240x240
FLAIR MR image.
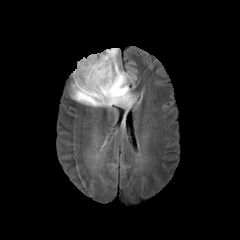
T1-weighted MRI.
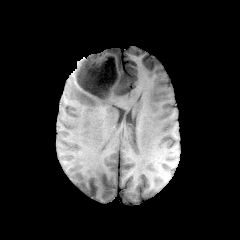
Post-contrast T1-weighted MRI.
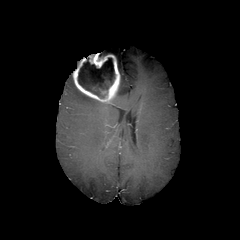
T2-weighted MR.
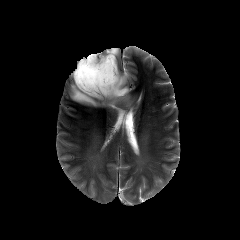
enhancing tumor: 73,53,120,103 | edema: 70,48,138,111 | non-enhancing tumor core: 78,57,115,98